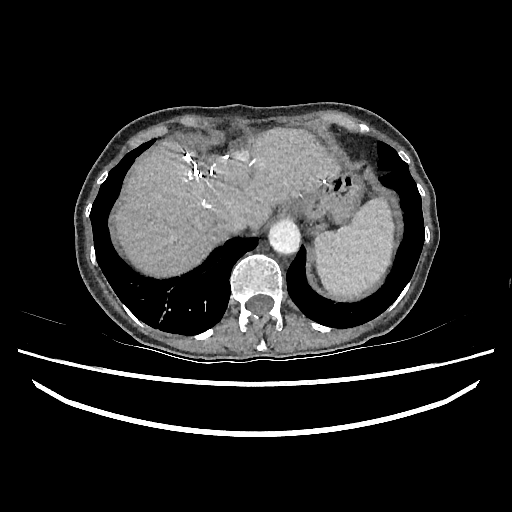 Liver; CT scan slice
liver: (115,128,336,275)